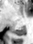
Magnetic resonance. Hippocampus.

Annotated regions:
* posterior hippocampus: 13:26:25:36